240x240 px; Head
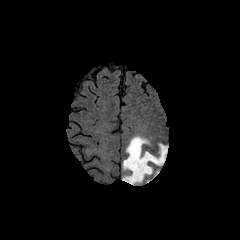
FLAIR MR image.
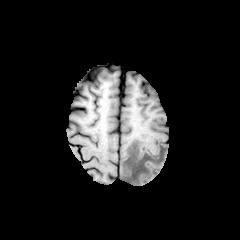
T1-weighted magnetic resonance.
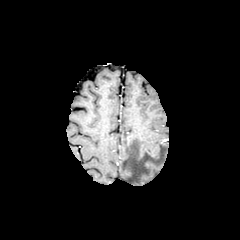
Post-contrast T1-weighted MR.
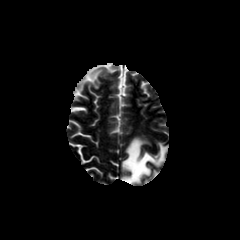
T2-weighted MR.
Edema at [x1=121, y1=136, x2=168, y2=184].